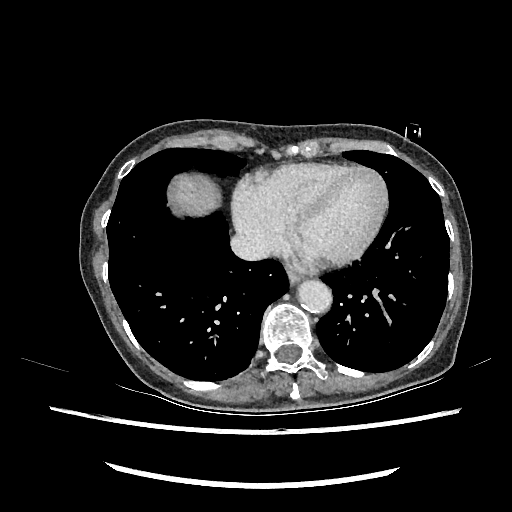 CT scan slice

The liver appears at [174, 178, 212, 213].